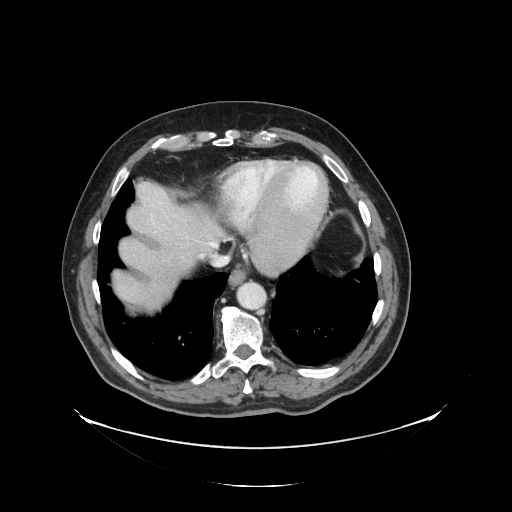

512x512; CT; Liver
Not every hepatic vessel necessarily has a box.
2 hepatic vessel regions are bounded by (left=209, top=243, right=218, bottom=247), (left=200, top=255, right=204, bottom=258).